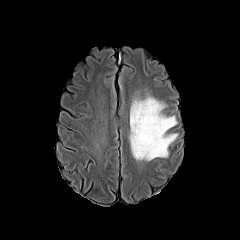
FLAIR MR.
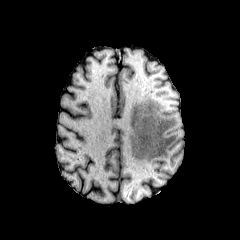
T1-weighted MR image of the same slice.
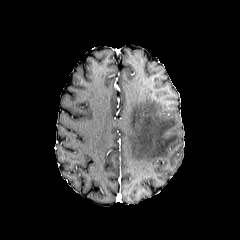
Post-contrast T1-weighted MR.
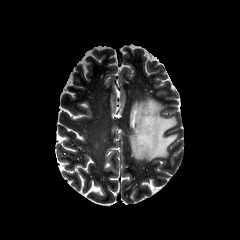
T2-weighted MRI.
240x240
edema: rect(129, 97, 177, 161)